Abdomen. CT.

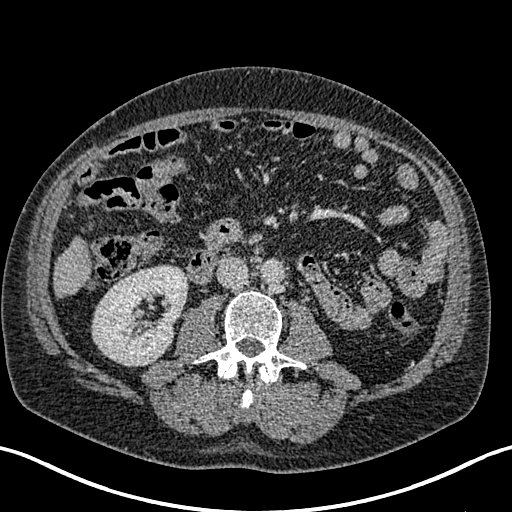
Kidney at x1=92, y1=266, x2=187, y2=365.
Liver at x1=53, y1=237, x2=89, y2=297.